T2-weighted magnetic resonance.
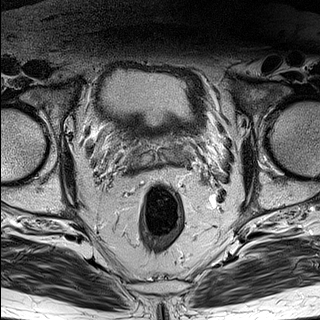
ADC MR.
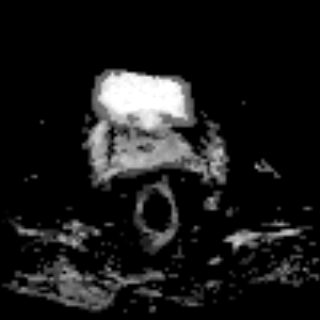
Prostate
<segmentation>
  <prostate>region(131, 138, 187, 169)</prostate>
</segmentation>